Slice index 32. CT scan slice. 512x512 px.

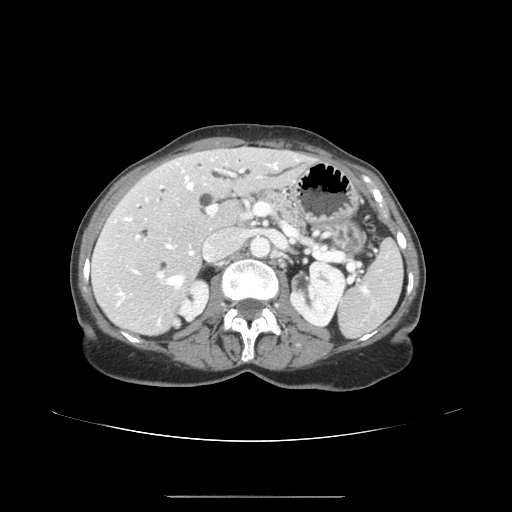

pancreas:
  - (259,192,306,230)